Slice 108 of 120, MR, Image width 400 mm, Cardiac 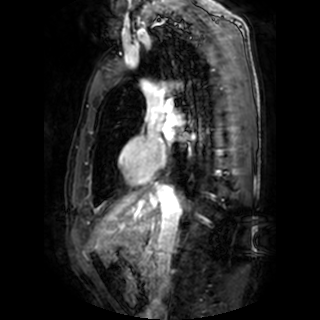
left_atrium:
  - box(165, 130, 172, 138)